Abdomen, Computed tomography, Field of view 430x430 mm
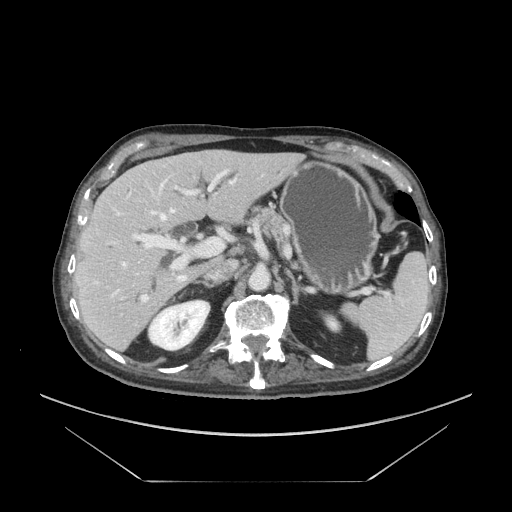
The pancreas appears at 250,207,283,245.